Slice 95/155 | Head | 240x240
FLAIR MR image.
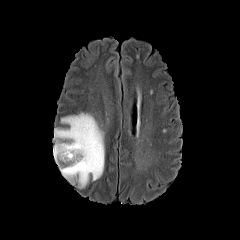
T1-weighted MRI.
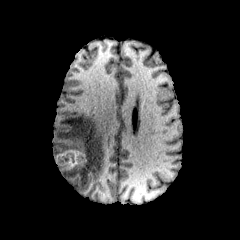
Post-contrast T1-weighted MR.
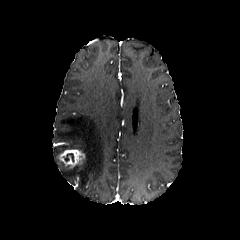
T2-weighted MRI.
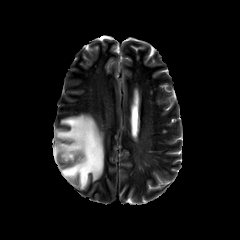
The enhancing tumor appears at box=[59, 149, 84, 168]. The edema lies within box=[52, 112, 104, 189]. The non-enhancing tumor core is at box=[54, 149, 68, 171].